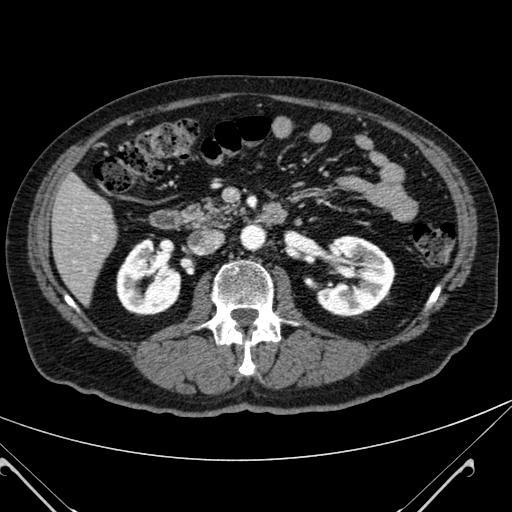

CT image

Liver: left=51, top=175, right=116, bottom=301.
Kidney: left=316, top=237, right=393, bottom=314; left=117, top=240, right=179, bottom=313.